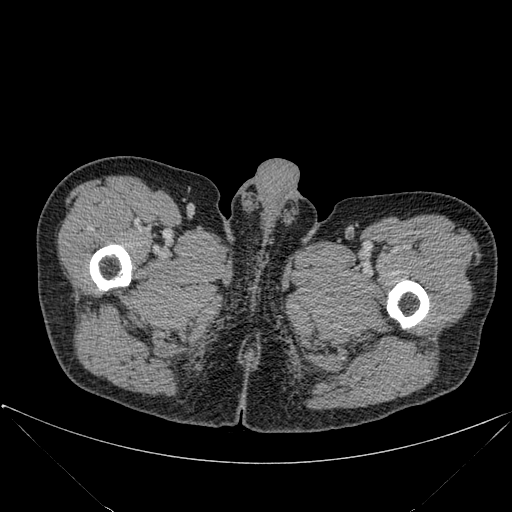
CT scan slice | 512x512 px
bone: l=387, t=280, r=429, b=328; l=90, t=245, r=131, b=290